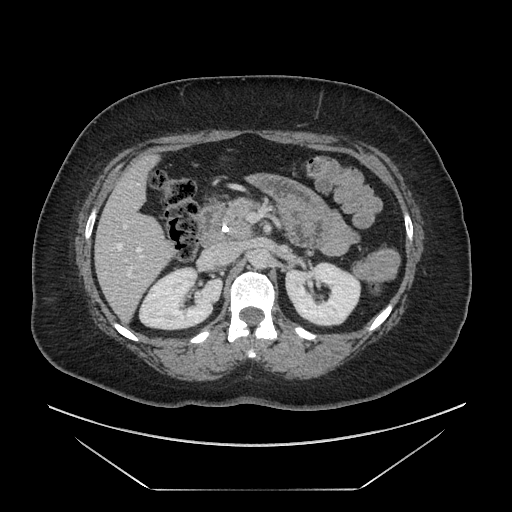

Computed tomography
Pancreas: (225,199,255,238).